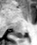

Hippocampus. MR.

The posterior hippocampus appears at <bbox>13, 32, 24, 38</bbox>.